512x512 px; Computed tomography; Liver; Slice index 476
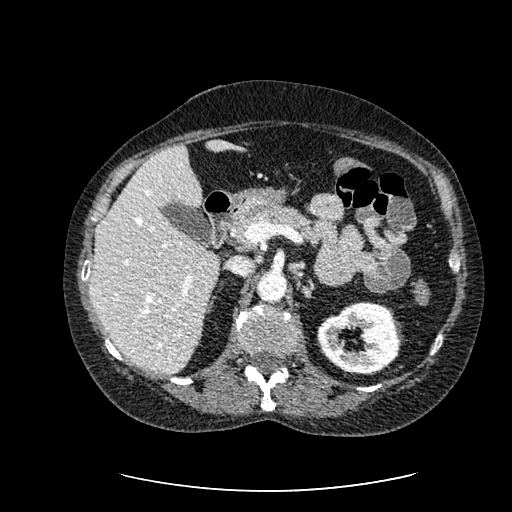
Kidney: 318 303 399 373.
Liver: 206 139 235 151, 92 145 218 374.